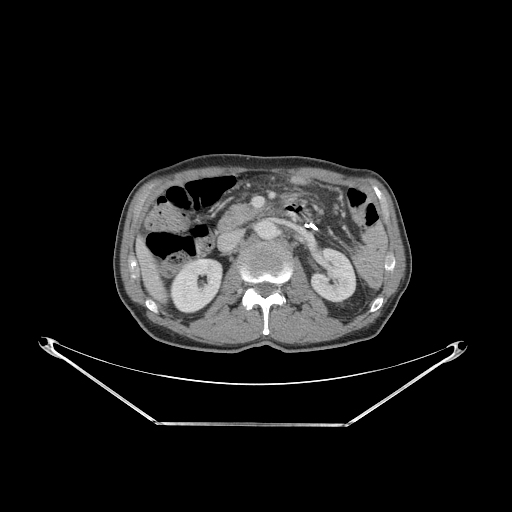

Abdomen. CT. liver: box=[136, 240, 163, 301] | bone: box=[240, 246, 291, 334]; box=[371, 298, 382, 311] | kidney: box=[171, 259, 221, 311]; box=[311, 249, 354, 300]